FLAIR MR image.
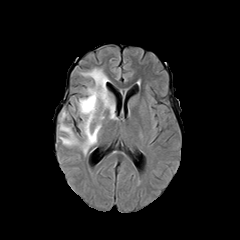
T1-weighted MRI.
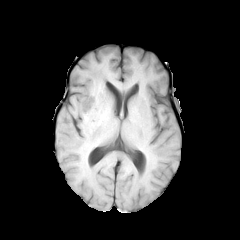
Post-contrast T1-weighted MR image.
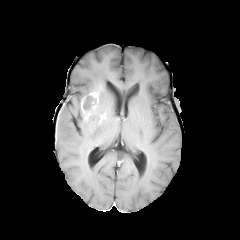
T2-weighted MR.
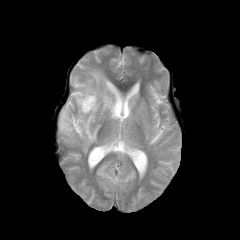
240x240
The non-enhancing tumor core lies within x1=82, y1=93, x2=98, y2=120. The edema is bounded by x1=58, y1=68, x2=117, y2=154. 2 enhancing tumor regions appear at x1=80, y1=96, x2=88, y2=112; x1=89, y1=87, x2=101, y2=109.